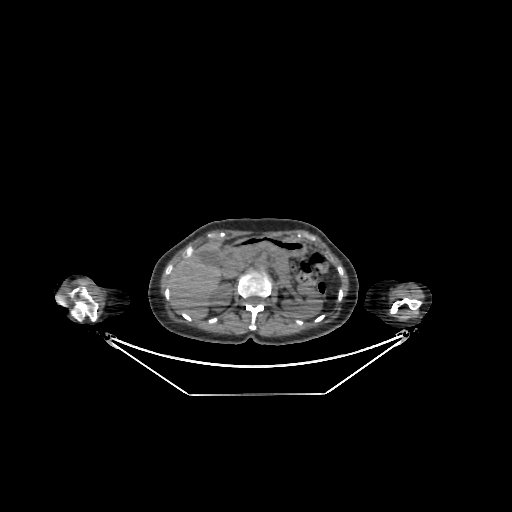
Image size 512x512. Abdomen. Computed tomography. Kidney: bounding box (210,283,233,310), (281,284,323,320).
Liver: bounding box (167,242,250,320).